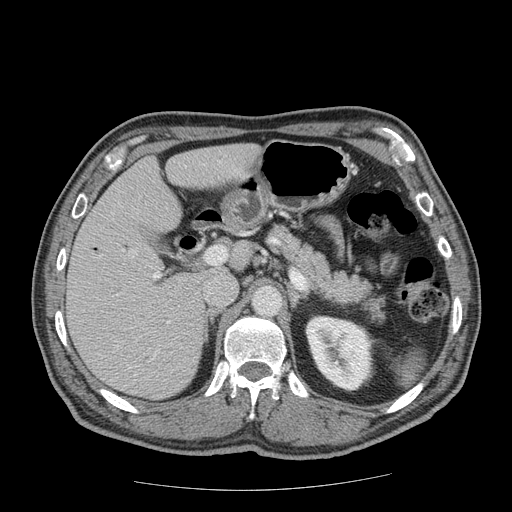 CT. Abdomen.

pancreas:
  - <bbox>266, 221, 387, 326</bbox>